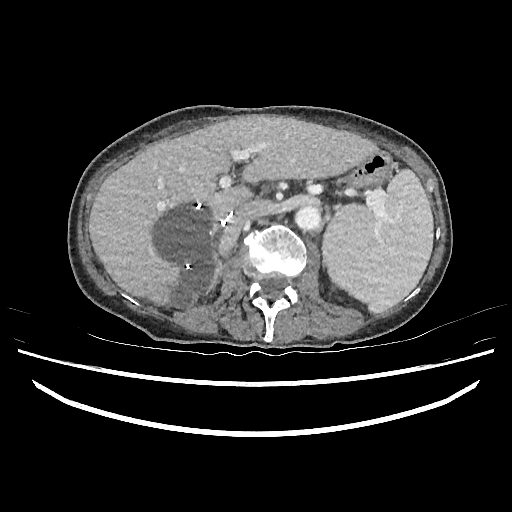 CT | Abdomen

The hepatic lesion is at bbox=[155, 206, 220, 305]. 2 liver regions are located at bbox=[207, 252, 218, 289]; bbox=[90, 117, 373, 305].